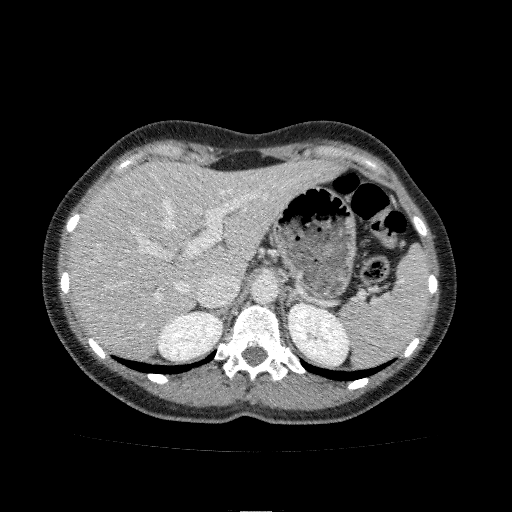 Image size 512x512. Computed tomography.
Kidney = 288:303:349:365, 157:312:221:360.
Liver = 68:158:339:357.